Slice 138 of 629, Lower abdomen, CT slice 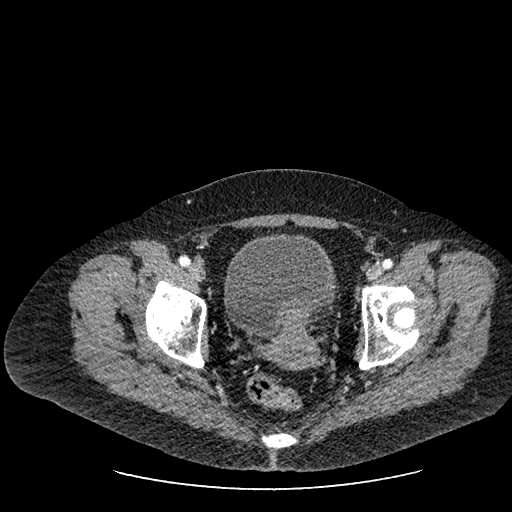
{"urinary_bladder": ["bbox=[225, 233, 335, 337]"]}